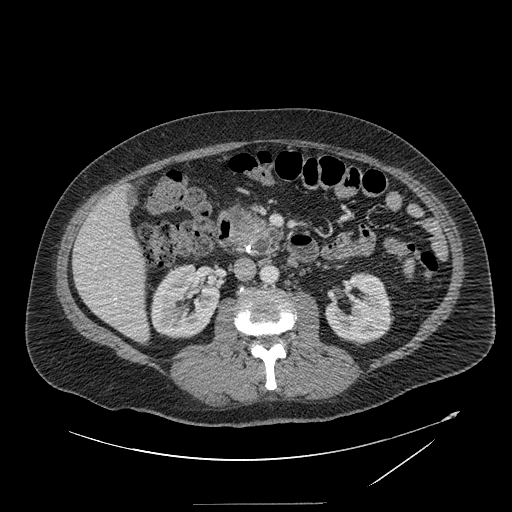 Abdomen. CT slice.
Pancreas: box=[233, 207, 281, 253].
Pancreatic tumor: box=[239, 216, 263, 242].